FLAIR MRI.
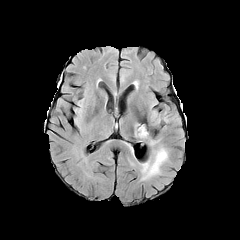
T1-weighted MRI.
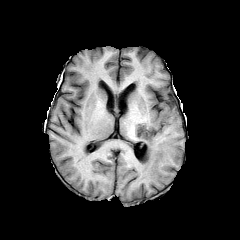
Post-contrast T1-weighted MR image.
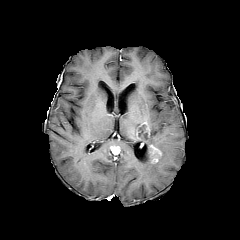
T2-weighted MRI.
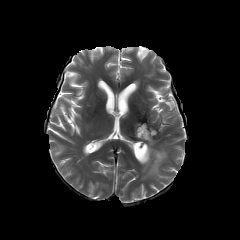
Brain
{
  "edema": [
    "139,145,168,180"
  ],
  "enhancing_tumor": [
    "152,149,161,163"
  ],
  "non-enhancing_tumor_core": [
    "137,126,148,137"
  ]
}